Image size 240x240, Brain
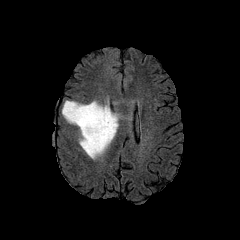
FLAIR MRI.
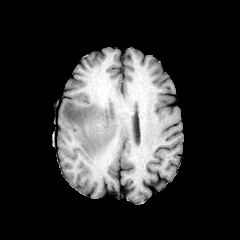
T1-weighted MR.
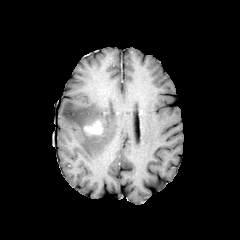
Post-contrast T1-weighted magnetic resonance.
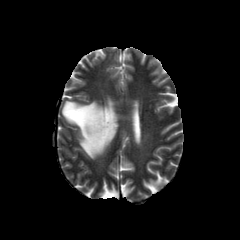
T2-weighted magnetic resonance.
edema: region(60, 100, 118, 159) | non-enhancing tumor core: region(83, 119, 103, 136) | enhancing tumor: region(84, 121, 102, 134)